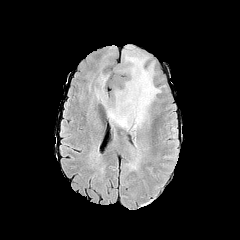
FLAIR MR image.
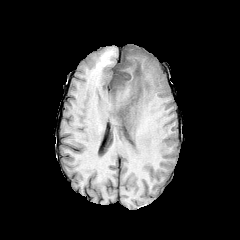
T1-weighted magnetic resonance of the same slice.
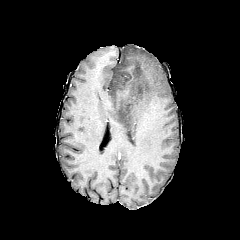
Post-contrast T1-weighted MR.
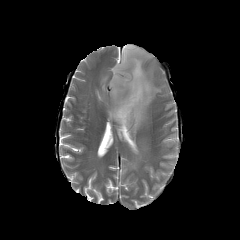
T2-weighted MR image.
The edema lies within bbox(107, 45, 161, 169).